CT image; Slice 504 of 654; Liver
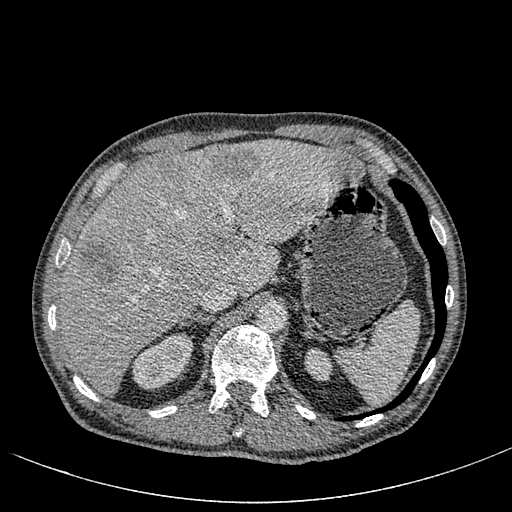 Liver = left=58, top=140, right=363, bottom=397.
Kidney = left=305, top=349, right=332, bottom=380; left=133, top=334, right=192, bottom=388.
Hepatic lesion = left=80, top=228, right=121, bottom=282; left=209, top=233, right=240, bottom=253; left=206, top=145, right=256, bottom=178; left=159, top=155, right=182, bottom=179.